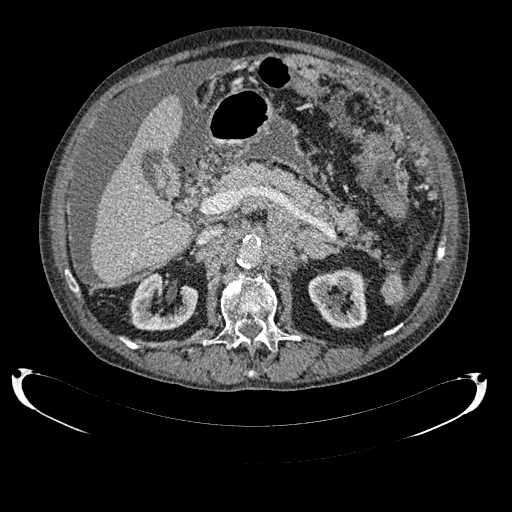 CT, Image size 512x512
liver:
  - 91,95,191,283
kidney:
  - 308,270,366,327
  - 131,273,197,330